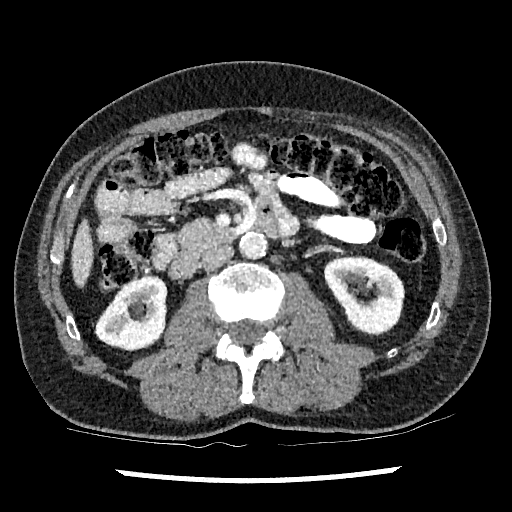 Computed tomography
liver: box(71, 218, 92, 287) | kidney: box(97, 277, 165, 348); box(325, 258, 403, 332)